Slice 105/155; 240x240 px
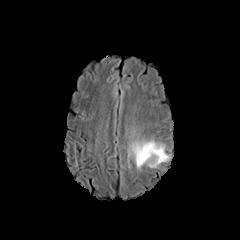
FLAIR MR.
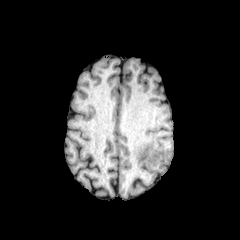
T1-weighted MR image.
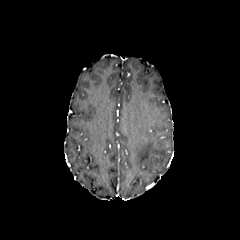
Post-contrast T1-weighted MR.
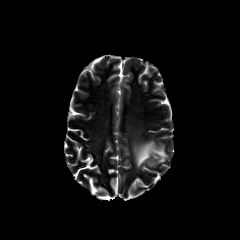
Same slice, T2-weighted MR image.
Edema: bounding box box(134, 140, 168, 167).